FLAIR MR.
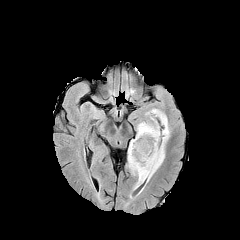
T1-weighted magnetic resonance.
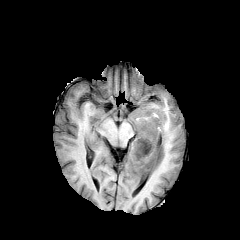
Post-contrast T1-weighted magnetic resonance.
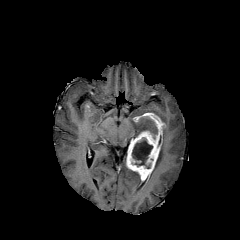
T2-weighted MR image.
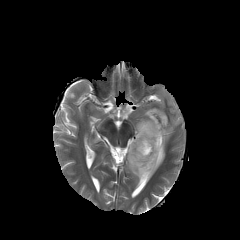
{
  "non-enhancing_tumor_core": [
    "131 137 153 168",
    "138 116 158 139"
  ],
  "edema": [
    "145 108 170 179",
    "129 169 143 188",
    "135 119 150 136"
  ],
  "enhancing_tumor": [
    "126 113 164 180"
  ]
}